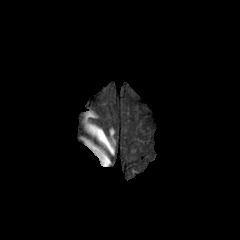
FLAIR magnetic resonance.
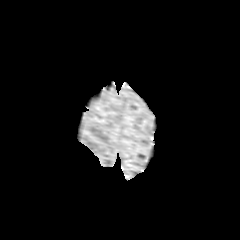
T1-weighted MR.
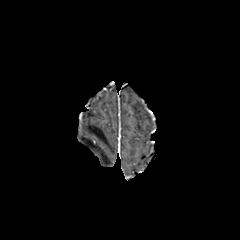
Post-contrast T1-weighted magnetic resonance.
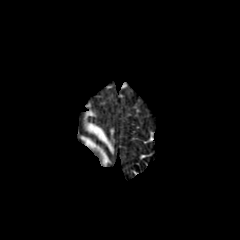
T2-weighted MR image.
Head. Image size 240x240.
2 edema regions are located at <box>85,111,115,154</box>, <box>82,138,110,166</box>.